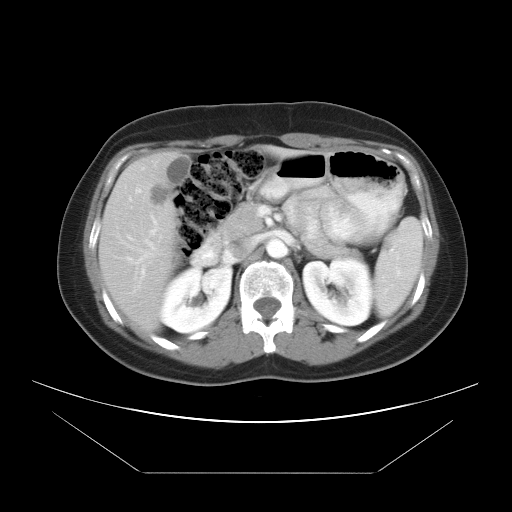 CT image
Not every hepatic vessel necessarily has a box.
- liver tumor: [146,181,173,206]
- hepatic vessel: [126,215,158,264]